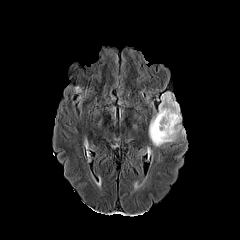
FLAIR MR image.
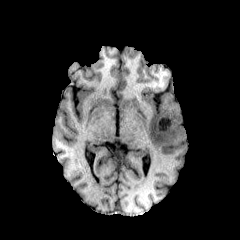
T1-weighted magnetic resonance.
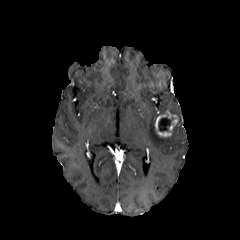
Post-contrast T1-weighted magnetic resonance of the same slice.
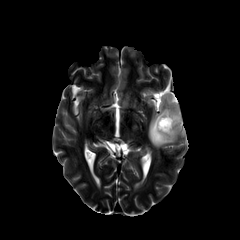
T2-weighted MR of the same slice.
Image size 240x240
{
  "edema": [
    "l=148, t=93, r=185, b=148"
  ],
  "enhancing_tumor": [
    "l=154, t=110, r=178, b=137"
  ],
  "non-enhancing_tumor_core": [
    "l=159, t=117, r=171, b=131"
  ]
}